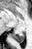

Magnetic resonance. Medial temporal lobe. Segmented structures:
- posterior hippocampus: (11, 33, 24, 43)